CT.
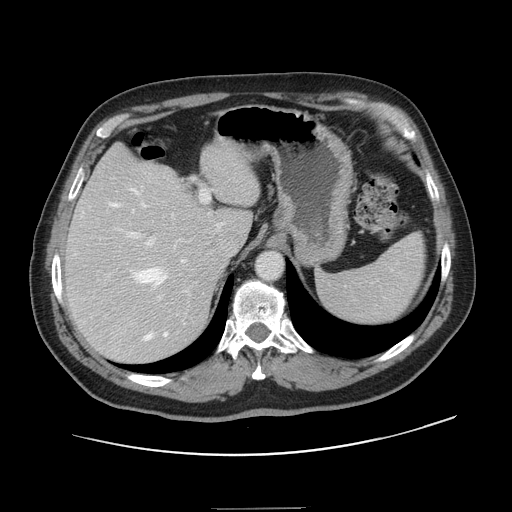
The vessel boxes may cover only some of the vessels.
<segmentation>
  <hepatic_vessel>(x1=118, y1=228, x2=120, y2=229), (x1=145, y1=332, x2=152, y2=339), (x1=128, y1=232, x2=136, y2=237), (x1=200, y1=191, x2=209, y2=201), (x1=109, y1=202, x2=119, y2=206), (x1=136, y1=269, x2=165, y2=284), (x1=164, y1=332, x2=167, y2=335), (x1=132, y1=189, x2=138, y2=193), (x1=146, y1=239, x2=153, y2=245), (x1=142, y1=203, x2=145, y2=206), (x1=181, y1=259, x2=186, y2=262)</hepatic_vessel>
</segmentation>